Slice 117 of 158, Image size 512x512, Computed tomography 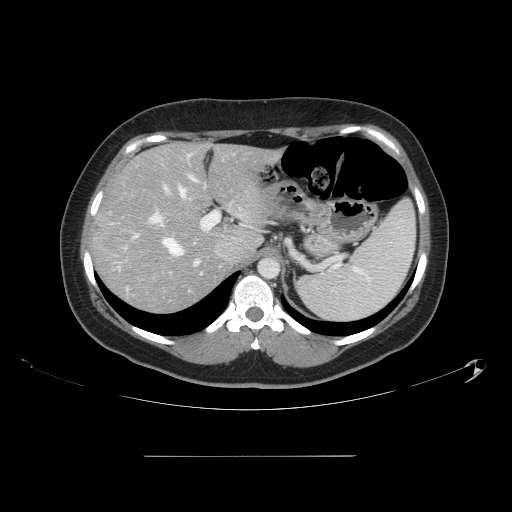 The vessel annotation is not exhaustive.
8 hepatic vessel regions appear at [163, 186, 166, 189], [133, 235, 136, 237], [189, 175, 195, 179], [149, 212, 162, 224], [163, 238, 182, 255], [201, 212, 218, 230], [179, 186, 186, 195], [195, 260, 198, 265]. The liver tumor lies within [93, 223, 100, 233].